Brain
FLAIR magnetic resonance.
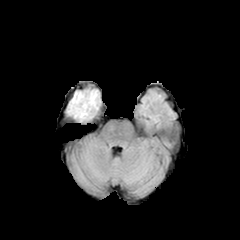
T1-weighted MR image.
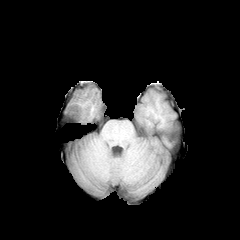
Post-contrast T1-weighted MRI.
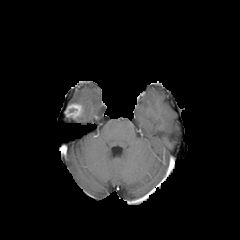
T2-weighted magnetic resonance.
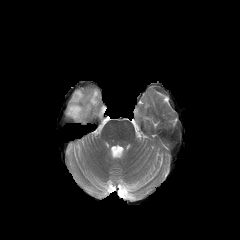
Enhancing tumor: x1=65 y1=104 x2=82 y2=119.
Edema: x1=69 y1=89 x2=100 y2=122.